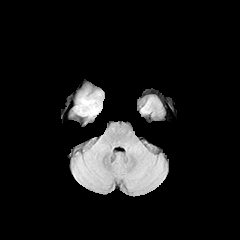
FLAIR MR.
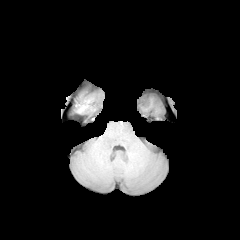
T1-weighted MR image.
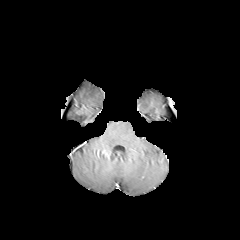
Post-contrast T1-weighted magnetic resonance.
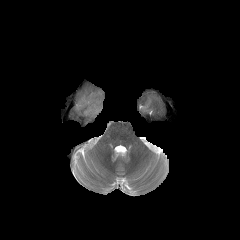
T2-weighted magnetic resonance of the same slice.
240x240
Edema — 74,92,102,117.